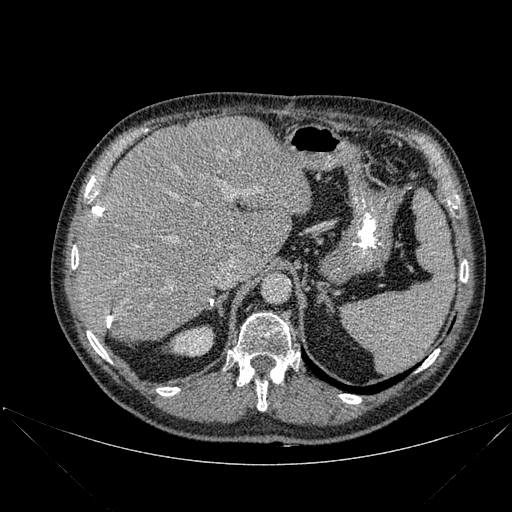 CT image
<segmentation>
  <bone>box(85, 177, 96, 198); box(87, 331, 111, 362); box(452, 195, 458, 208); box(419, 349, 439, 369); box(227, 313, 299, 385); box(71, 247, 78, 269); box(460, 264, 468, 282); box(256, 381, 267, 410); box(339, 394, 361, 404); box(156, 387, 179, 396)</bone>
  <lung>box(302, 351, 410, 393)</lung>
  <liver>box(77, 116, 311, 340)</liver>
  <kidney>box(172, 327, 212, 355)</kidney>
</segmentation>